CT. Abdomen. 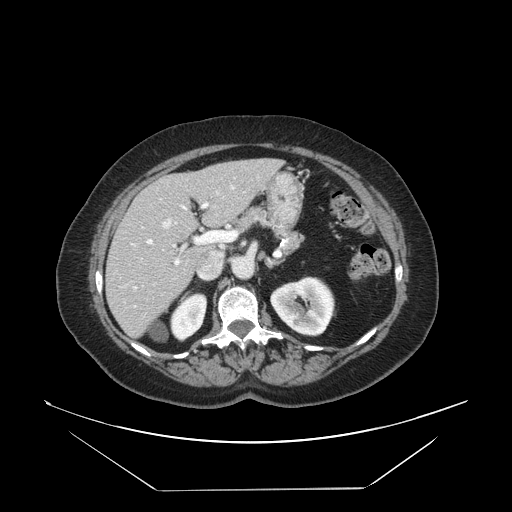 The pancreas is located at (234,204,303,255).